240x240
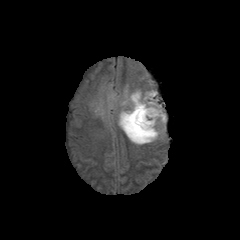
FLAIR MR image.
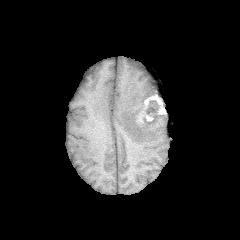
T1-weighted MR of the same slice.
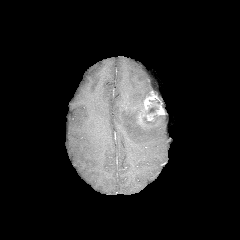
Same slice, post-contrast T1-weighted MRI.
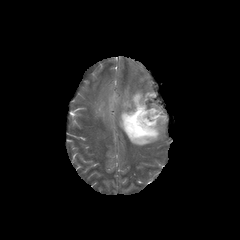
T2-weighted MRI.
The enhancing tumor appears at <box>138,91,163,123</box>. 2 non-enhancing tumor core regions appear at <box>126,98,158,135</box>, <box>148,95,159,114</box>. 2 edema regions are located at <box>117,88,166,145</box>, <box>109,90,117,106</box>.